CT image; Field of view 369 mm wide, 0.80 mm slice spacing; Liver; Slice 521/816
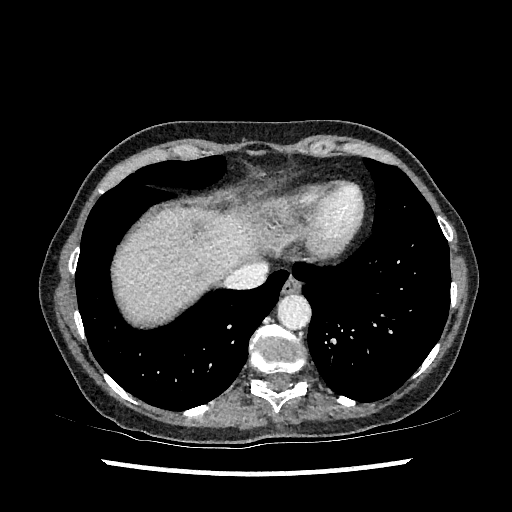
Liver — (x1=113, y1=207, x2=267, y2=320).
Focal liver lesion — (x1=185, y1=220, x2=209, y2=242).